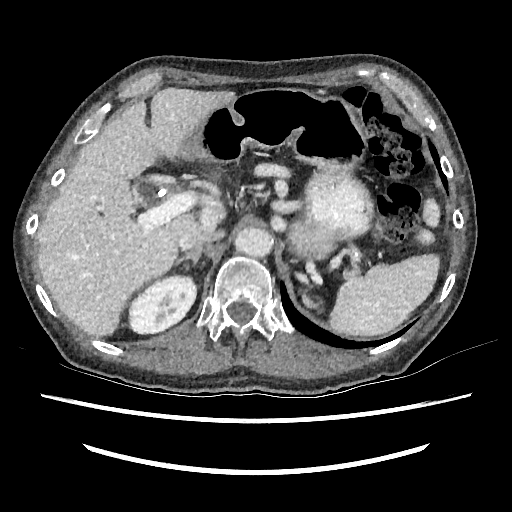
CT

* liver: box(208, 205, 223, 215); box(37, 89, 231, 334)
* kidney: box(130, 277, 195, 333)